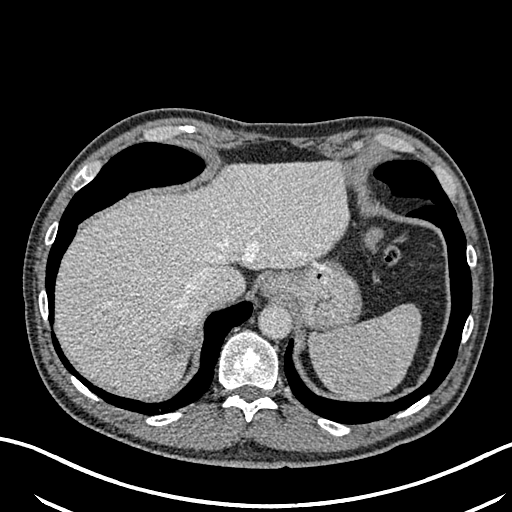 CT slice. Liver lesion = (162,329,186,356).
Liver = (56,161,349,394).